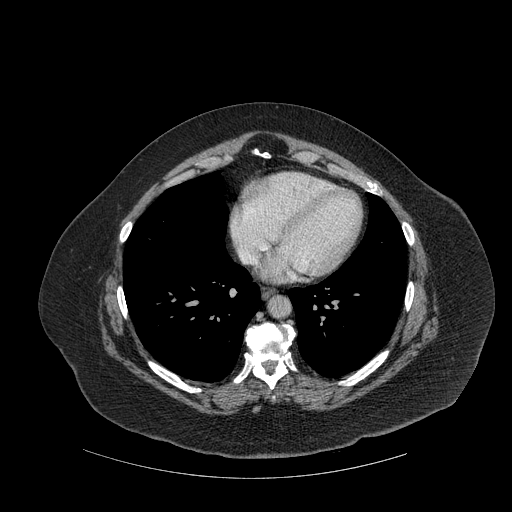

Image size 512x512; CT image; Chest

Lung = <bbox>288, 193, 406, 377</bbox>, <bbox>123, 171, 260, 381</bbox>.
Bone = <bbox>402, 222, 413, 244</bbox>, <bbox>234, 323, 296, 388</bbox>, <bbox>339, 351, 388, 385</bbox>, <bbox>117, 287, 127, 317</bbox>, <bbox>148, 362, 200, 392</bbox>, <bbox>405, 282, 413, 310</bbox>, <bbox>120, 222, 131, 241</bbox>, <bbox>254, 149, 269, 157</bbox>.